FLAIR MRI.
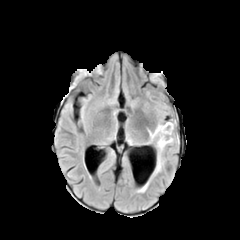
T1-weighted magnetic resonance.
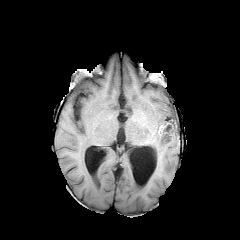
Post-contrast T1-weighted MR image.
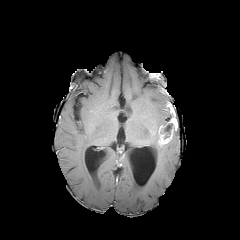
T2-weighted magnetic resonance.
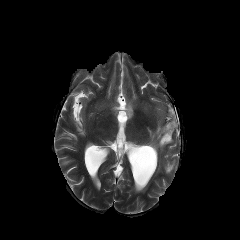
3 edema regions appear at left=147, top=123, right=167, bottom=177; left=137, top=180, right=149, bottom=192; left=163, top=109, right=171, bottom=122. The non-enhancing tumor core appears at left=159, top=119, right=172, bottom=134. 2 enhancing tumor regions are located at left=159, top=134, right=171, bottom=143; left=168, top=116, right=177, bottom=134.